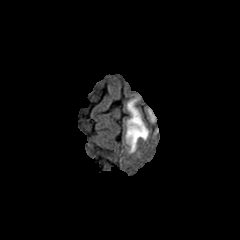
FLAIR MR image.
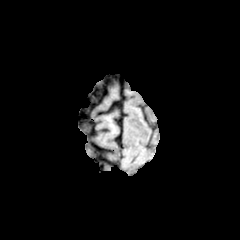
T1-weighted magnetic resonance of the same slice.
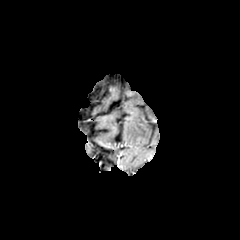
Post-contrast T1-weighted MR of the same slice.
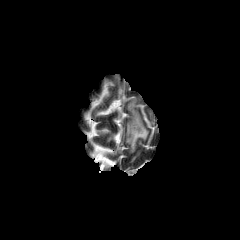
Same slice, T2-weighted magnetic resonance.
Image size 240x240.
Segmented structures:
- edema: box(125, 97, 155, 152)